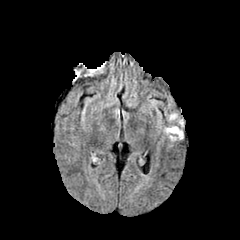
FLAIR MR.
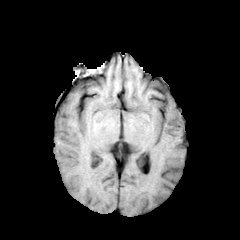
T1-weighted MR.
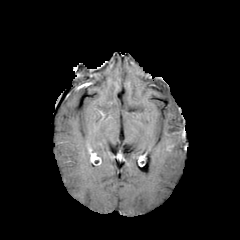
Post-contrast T1-weighted MRI.
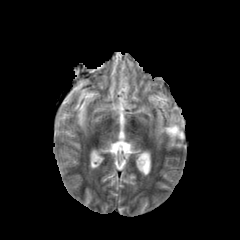
T2-weighted MR image of the same slice.
240x240
The edema is located at bbox=[161, 109, 183, 141].